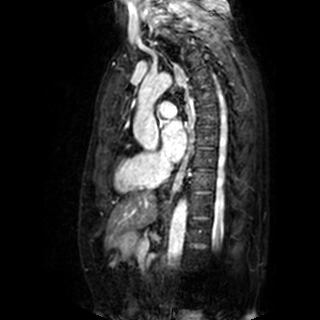
MRI slice; Image size 320x320
Left atrium at left=161, top=120, right=186, bottom=161.